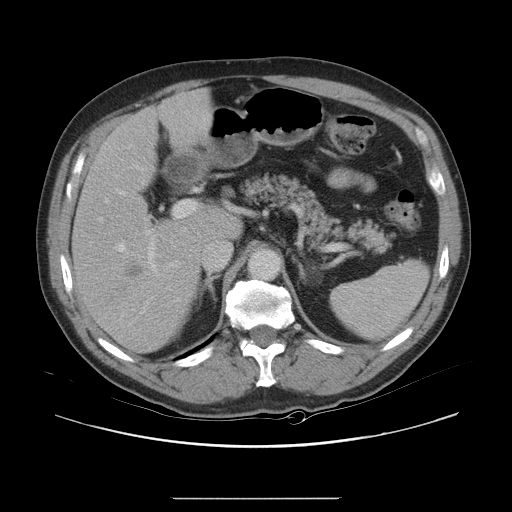 CT scan slice
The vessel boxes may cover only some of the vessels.
Liver tumor at {"x1": 108, "y1": 263, "x2": 144, "y2": 300}.
Hepatic vessel at {"x1": 134, "y1": 164, "x2": 148, "y2": 170}, {"x1": 117, "y1": 191, "x2": 126, "y2": 195}, {"x1": 185, "y1": 111, "x2": 187, "y2": 112}, {"x1": 148, "y1": 237, "x2": 159, "y2": 276}, {"x1": 141, "y1": 181, "x2": 144, "y2": 184}, {"x1": 115, "y1": 243, "x2": 124, "y2": 251}, {"x1": 145, "y1": 230, "x2": 151, "y2": 234}.